Image size 240x240. Field of view 240 mm wide, 1.00 mm slice spacing. Slice 46/155.
FLAIR MR image.
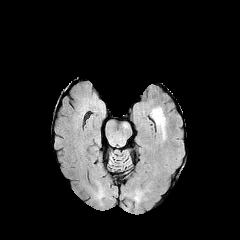
T1-weighted MR.
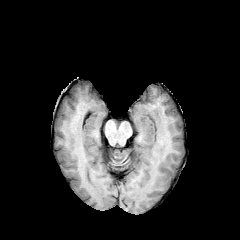
Post-contrast T1-weighted MR.
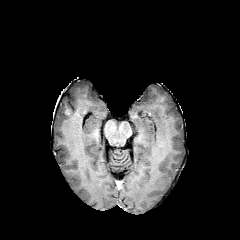
T2-weighted MRI.
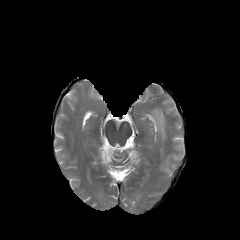
edema:
  - bbox(147, 107, 165, 141)